Computed tomography, Image width 487 mm, 512x512, Slice index 63
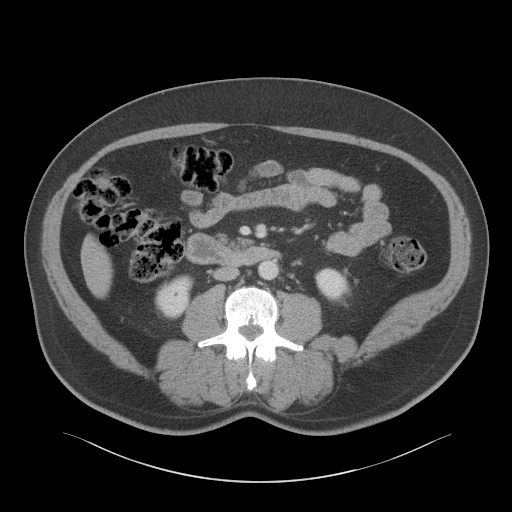 liver:
  - <box>85,243,110,292</box>
kidney:
  - <box>316,269,346,298</box>
  - <box>157,278,190,315</box>